240x240 px, Brain
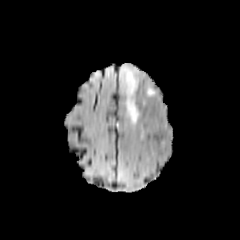
FLAIR MR.
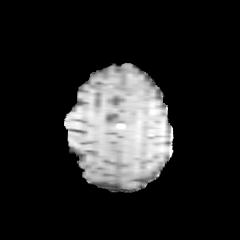
T1-weighted MR image.
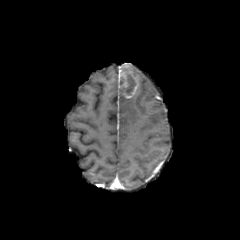
Post-contrast T1-weighted MR image of the same slice.
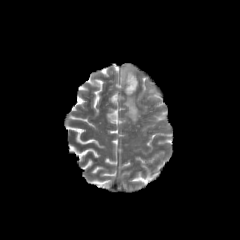
T2-weighted magnetic resonance.
Enhancing tumor: x1=120 y1=64 x2=138 y2=98.
Edema: x1=125 y1=95 x2=139 y2=122.
Non-enhancing tumor core: x1=120 y1=74 x2=136 y2=94.